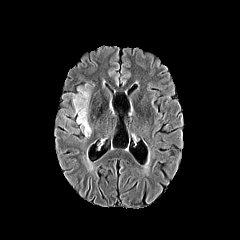
FLAIR MR.
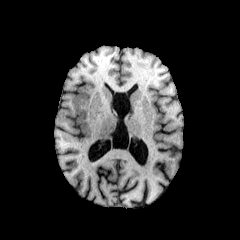
Same slice, T1-weighted MR.
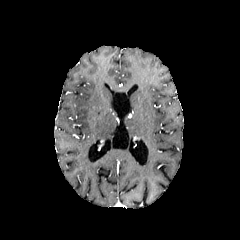
Post-contrast T1-weighted MR.
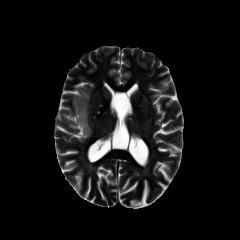
Same slice, T2-weighted MRI.
Head
{"edema": ["<bbox>68, 84, 92, 141</bbox>", "<bbox>62, 114, 74, 124</bbox>"]}